Slice 284 of 463, CT scan slice
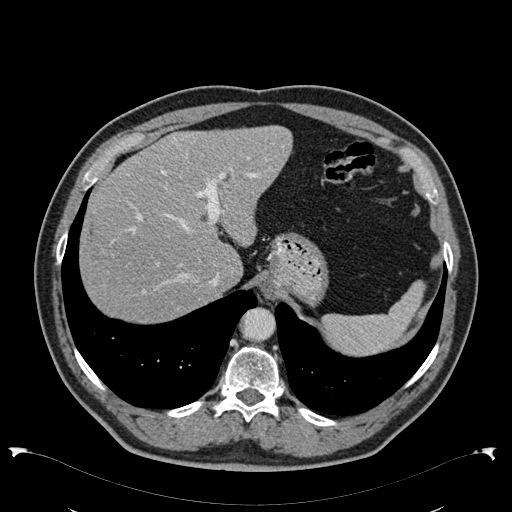
The liver is located at box(80, 125, 292, 321).